240x240 | Slice 79/155 | Field of view 240 mm wide, 1.00 mm slice spacing
FLAIR MRI.
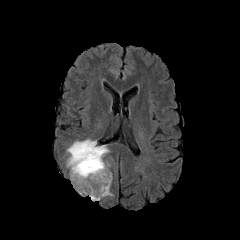
T1-weighted MR image.
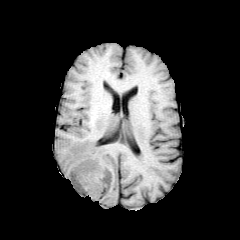
Post-contrast T1-weighted MR.
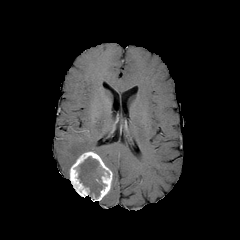
T2-weighted magnetic resonance.
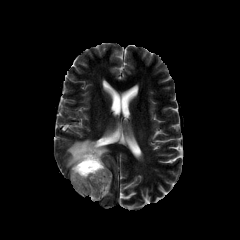
<segmentation>
  <enhancing_tumor><bbox>70, 151, 112, 201</bbox></enhancing_tumor>
  <edema><bbox>66, 139, 109, 167</bbox></edema>
  <non-enhancing_tumor_core><bbox>77, 156, 102, 196</bbox></non-enhancing_tumor_core>
</segmentation>